240x240 | Slice 74/155
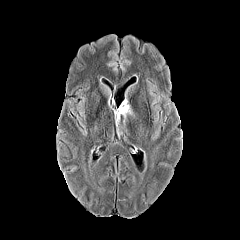
FLAIR MRI.
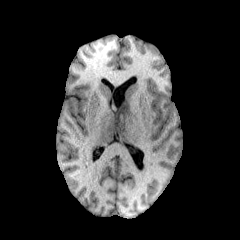
T1-weighted MR.
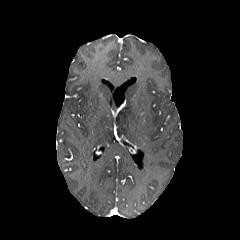
Same slice, post-contrast T1-weighted MRI.
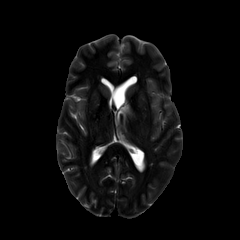
Same slice, T2-weighted MR image.
The edema appears at x1=117, y1=105, x2=132, y2=119.